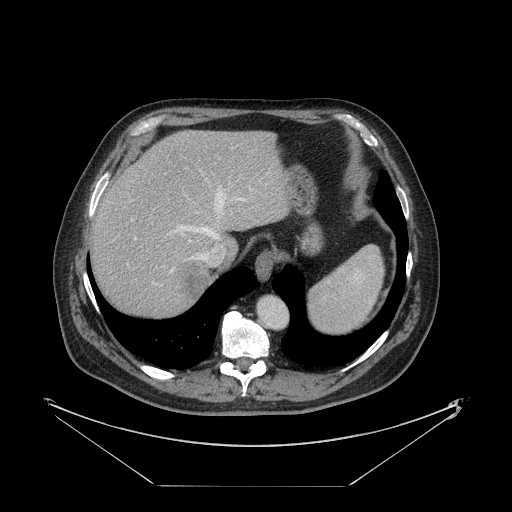
Abdomen | 512x512 px | CT

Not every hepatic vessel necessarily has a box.
The liver tumor lies within (left=173, top=262, right=207, bottom=297). 6 hepatic vessel regions are bounded by (left=152, top=281, right=155, bottom=283), (left=218, top=186, right=221, bottom=200), (left=215, top=204, right=220, bottom=208), (left=131, top=219, right=133, bottom=220), (left=181, top=232, right=183, bottom=234), (left=249, top=188, right=251, bottom=189).